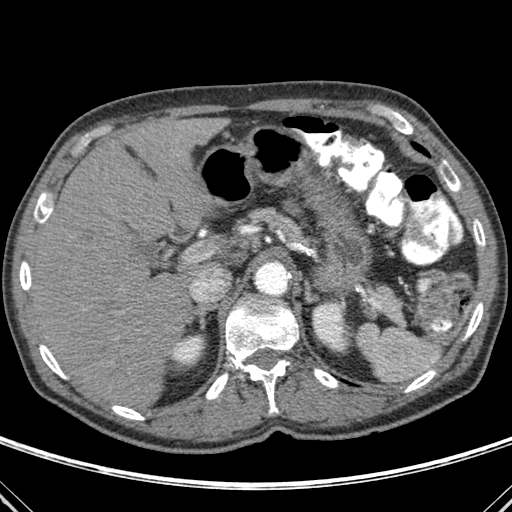

CT slice

11 bone regions appear at (19, 261, 31, 289), (34, 194, 51, 222), (206, 373, 228, 399), (465, 303, 482, 338), (473, 219, 485, 246), (112, 407, 144, 420), (314, 369, 337, 387), (225, 291, 298, 413), (405, 370, 435, 392), (39, 345, 65, 378), (443, 160, 460, 191). 2 kidney regions appear at (314, 304, 344, 349), (173, 338, 200, 362). The lung appears at (412, 143, 428, 155). The liver lies within (32, 118, 229, 410).